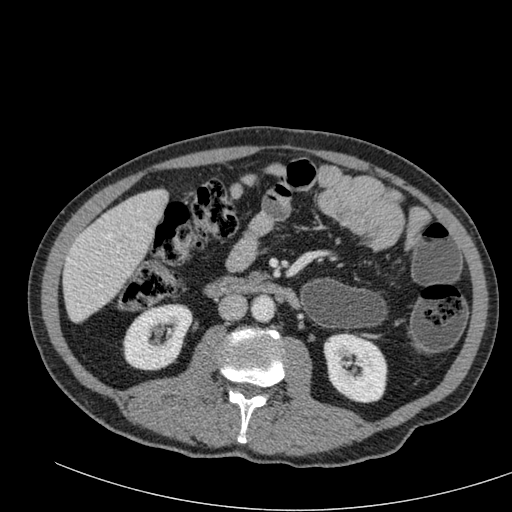

Computed tomography
<segmentation>
  <liver>(x1=63, y1=190, x2=167, y2=321)</liver>
  <kidney>(x1=125, y1=305, x2=191, y2=369), (x1=324, y1=334, x2=386, y2=401)</kidney>
</segmentation>